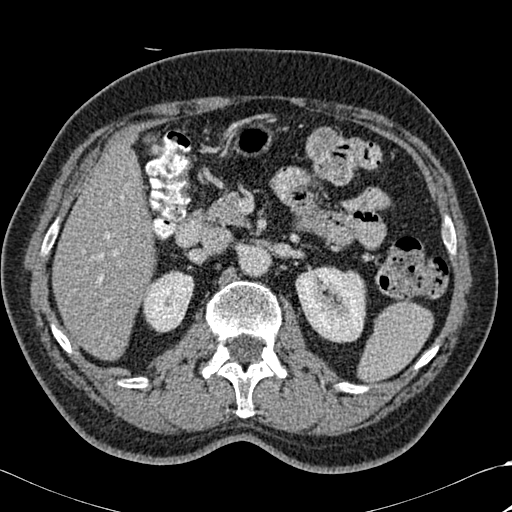 Abdomen. CT. Liver at l=53, t=145, r=151, b=359.
Kidney at l=296, t=268, r=364, b=341; l=144, t=272, r=193, b=331.
Bone at l=119, t=378, r=147, b=387; l=52, t=326, r=70, b=352; l=338, t=383, r=366, b=393; l=202, t=281, r=286, b=417; l=416, t=347, r=437, b=368; l=42, t=223, r=57, b=253; l=444, t=219, r=455, b=253.